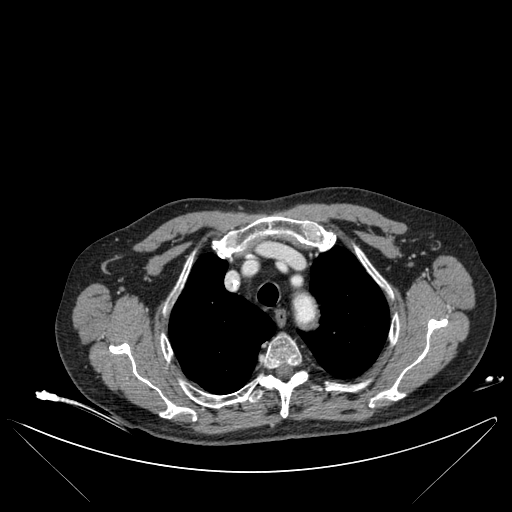

CT slice
3 lung regions are bounded by region(169, 253, 275, 394); region(299, 247, 389, 378); region(258, 284, 278, 305). 10 bone regions are bounded by region(161, 334, 172, 360); region(355, 247, 388, 289); region(264, 335, 300, 368); region(369, 319, 447, 406); region(213, 216, 335, 258); region(389, 314, 399, 343); region(326, 382, 367, 391); region(180, 371, 307, 417); region(109, 343, 196, 420); region(172, 257, 191, 297).